CT | 512x512 px

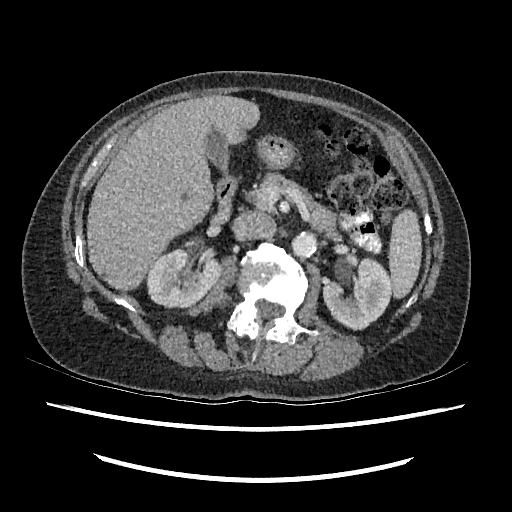
The focal liver lesion is at 181,192,189,201. 2 kidney regions are located at 323,259,390,328; 148,250,221,307. The liver is located at 88,96,258,290.